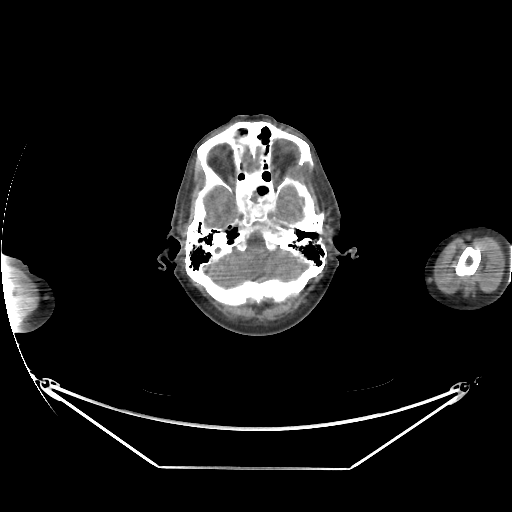
CT slice; 512x512 px; Brain
Segmented structures:
• brain: 240, 145, 265, 174; 267, 184, 304, 229; 203, 185, 243, 229; 202, 220, 309, 289; 249, 194, 269, 207